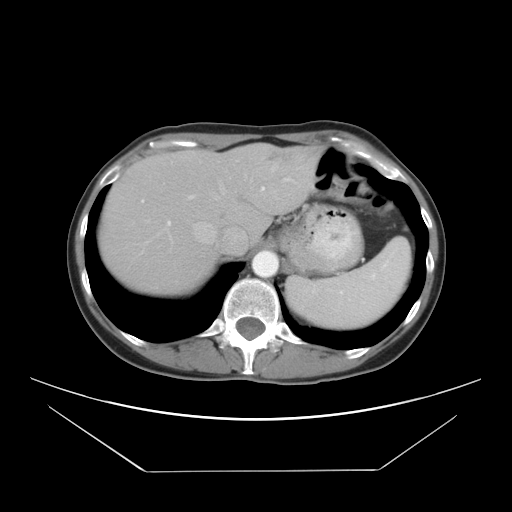

CT scan slice; Abdomen

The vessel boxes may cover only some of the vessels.
9 hepatic vessel regions are located at 167:220:170:223, 282:177:300:186, 141:199:143:201, 260:186:264:191, 188:194:194:198, 244:174:246:178, 198:238:201:240, 270:162:277:171, 218:180:225:193. The liver tumor appears at 267:155:276:162.